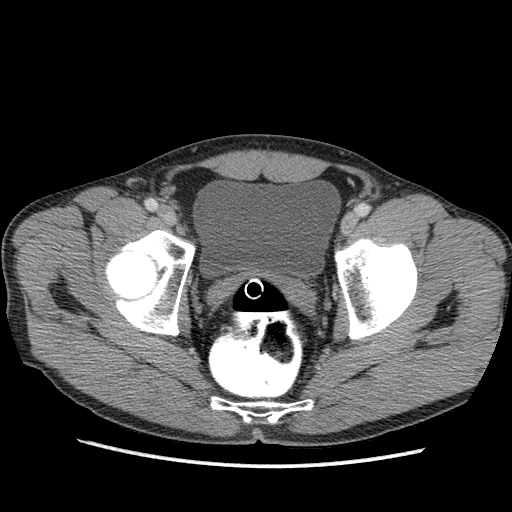

CT slice; 512x512
The urinary bladder is located at x1=193, y1=180, x2=340, y2=279.